Slice index 75
FLAIR MRI.
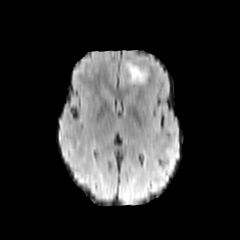
T1-weighted MR image.
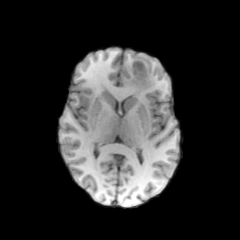
Post-contrast T1-weighted MRI.
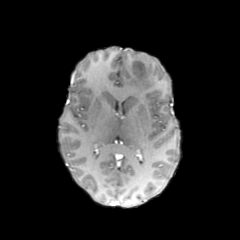
T2-weighted MRI.
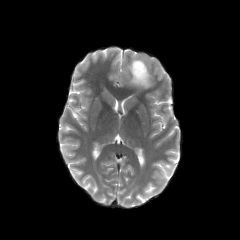
Non-enhancing tumor core: bounding box (132,61,146,78).
Edema: bounding box (126,60,152,88).